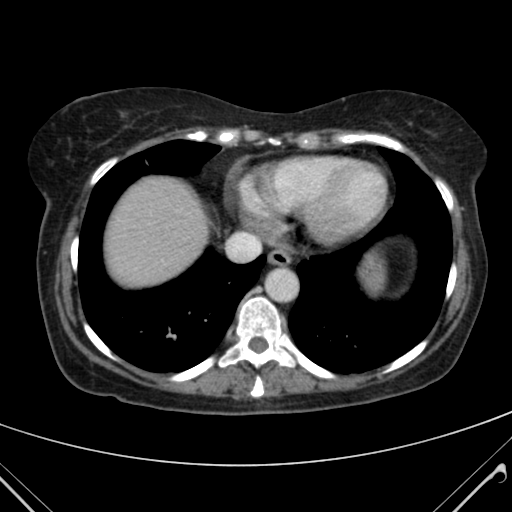

Liver. CT slice. - liver: box(105, 179, 212, 289)